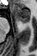
MRI

The anterior hippocampus lies within [x1=13, y1=5, x2=29, y2=23].